CT slice
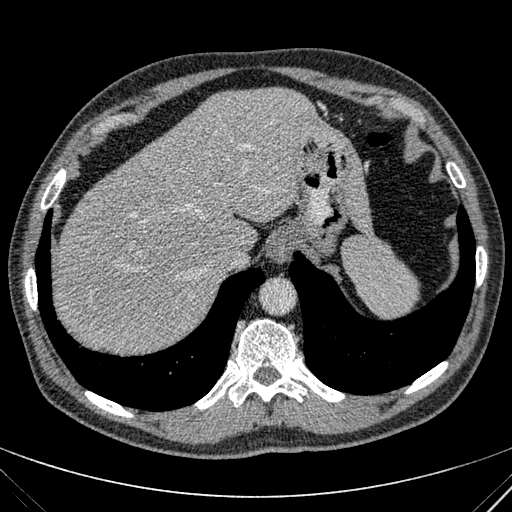

{"liver": ["<box>52,88,344,352</box>", "<box>345,160,370,234</box>"]}